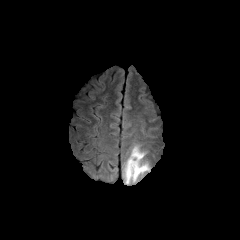
FLAIR MRI.
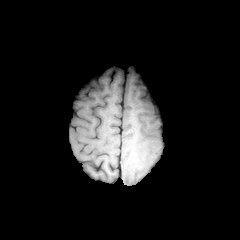
T1-weighted MRI.
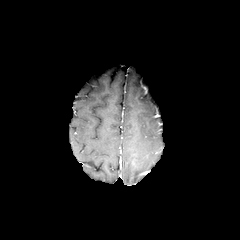
Post-contrast T1-weighted magnetic resonance.
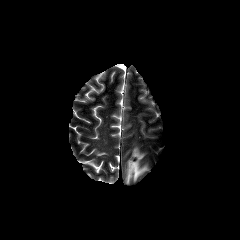
T2-weighted MR image of the same slice.
240x240; Head
edema: 122, 145, 149, 184